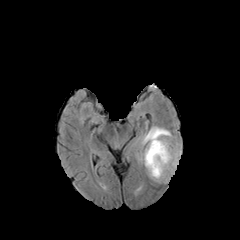
FLAIR MRI.
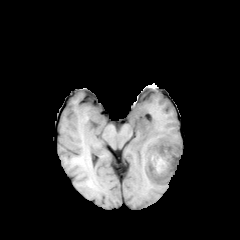
Same slice, T1-weighted magnetic resonance.
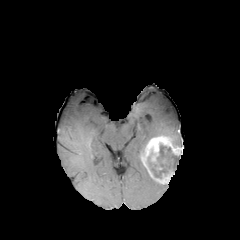
Post-contrast T1-weighted magnetic resonance.
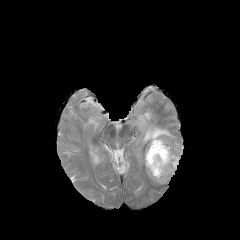
T2-weighted MR.
240x240
2 enhancing tumor regions appear at [155, 172, 174, 184], [141, 136, 183, 178]. The non-enhancing tumor core is located at [146, 143, 180, 179]. The edema is at [130, 120, 182, 164].